FLAIR MRI.
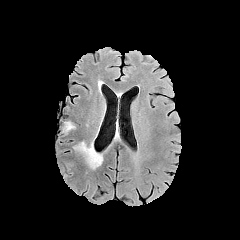
T1-weighted magnetic resonance.
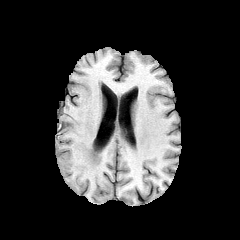
Post-contrast T1-weighted MRI.
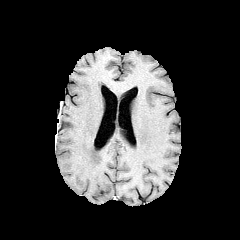
T2-weighted magnetic resonance.
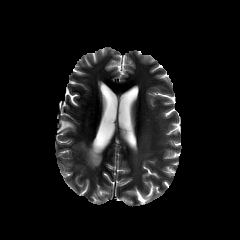
Head
The edema lies within bbox(73, 141, 101, 168).